Slice 81 of 154. Field of view 382x382 mm. CT slice. Abdomen.
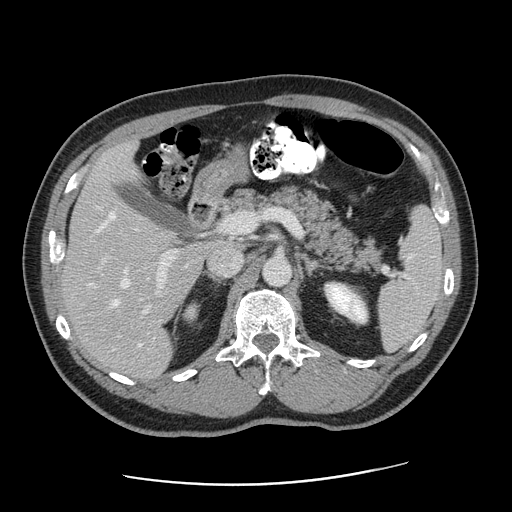 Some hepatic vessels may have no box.
Annotated regions:
- hepatic vessel: (138, 344, 141, 346), (87, 283, 91, 284), (158, 250, 178, 285), (111, 300, 118, 306), (122, 268, 129, 287), (107, 213, 114, 220), (204, 244, 242, 276), (143, 305, 150, 313), (95, 228, 100, 233), (220, 213, 250, 233)